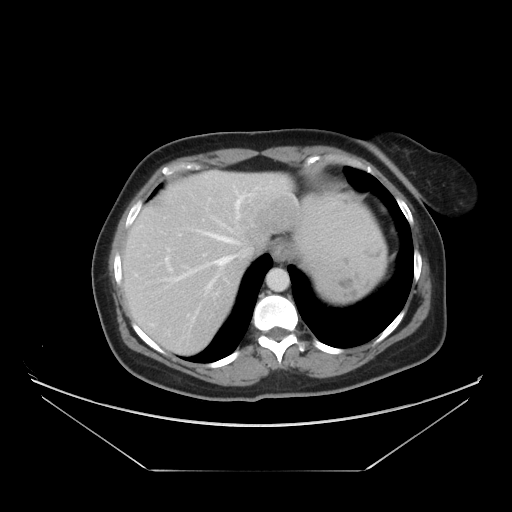

Liver; CT scan slice; 512x512 px
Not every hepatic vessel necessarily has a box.
hepatic vessel: region(236, 216, 240, 219); region(192, 197, 194, 199); region(216, 220, 224, 225); region(201, 196, 209, 211); region(167, 270, 196, 280); region(204, 232, 238, 243); region(217, 258, 227, 269); region(207, 279, 214, 290)